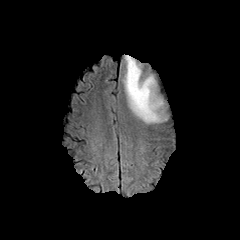
FLAIR MR image.
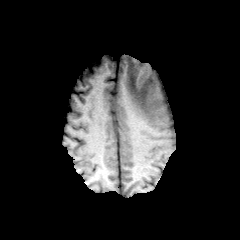
T1-weighted magnetic resonance.
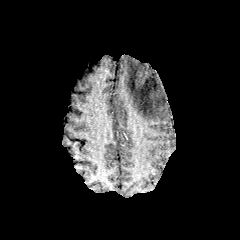
Post-contrast T1-weighted MRI.
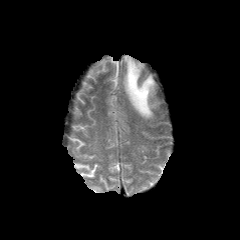
T2-weighted MR of the same slice.
Brain
Edema = 123 55 162 122.